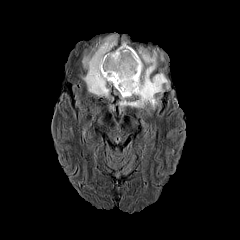
FLAIR MR image.
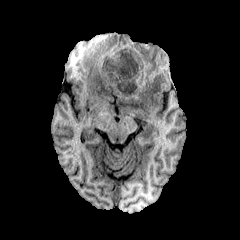
Same slice, T1-weighted MR.
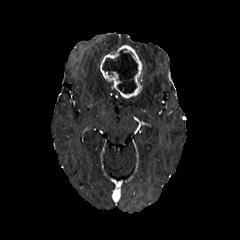
Same slice, post-contrast T1-weighted MR.
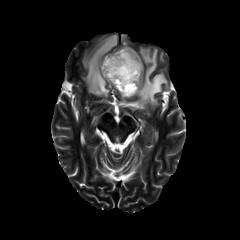
Same slice, T2-weighted MR.
Brain
3 edema regions appear at (119,48,169,110), (122,35,131,44), (80,34,118,96). The non-enhancing tumor core lies within (102,50,138,93). The enhancing tumor appears at (99,44,142,99).